FLAIR MRI.
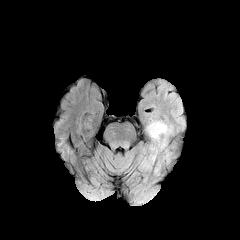
T1-weighted MRI.
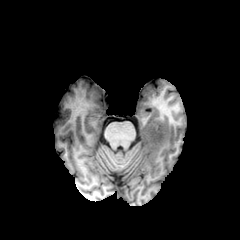
Post-contrast T1-weighted magnetic resonance.
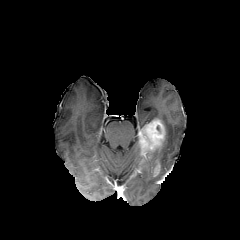
T2-weighted MRI.
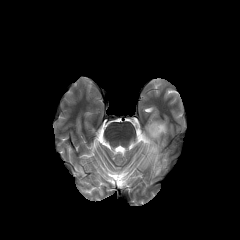
Head
{
  "enhancing_tumor": [
    "<bbox>140, 120, 165, 161</bbox>",
    "<bbox>153, 165, 159, 177</bbox>"
  ],
  "edema": [
    "<bbox>148, 139, 165, 163</bbox>"
  ]
}